Slice index 211; CT slice; Lower abdomen; 512x512
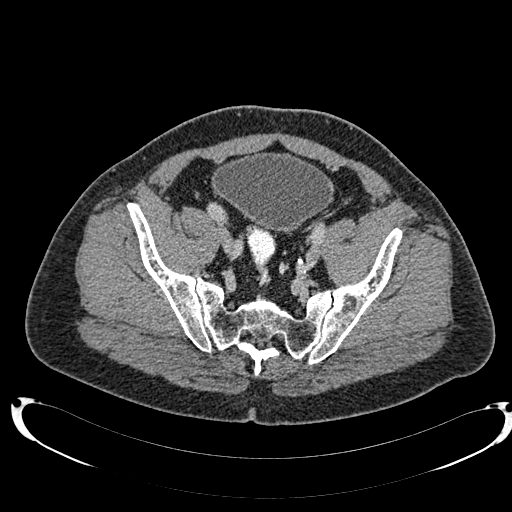

urinary bladder: 213:152:331:232